FLAIR MR image.
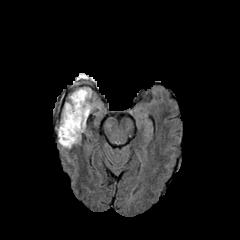
T1-weighted magnetic resonance.
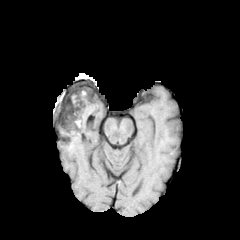
Post-contrast T1-weighted MR.
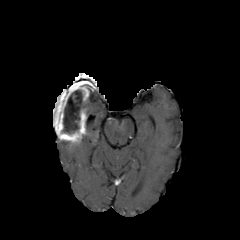
T2-weighted MRI.
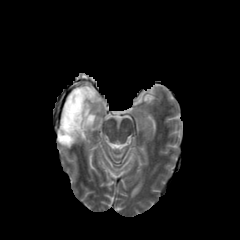
240x240 px
Segmented structures:
* non-enhancing tumor core: (59, 103, 79, 139)
* edema: (65, 87, 91, 146)